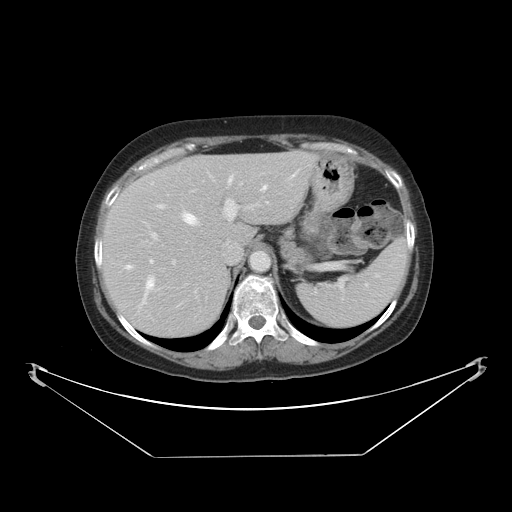 CT slice; Abdomen; Image size 512x512
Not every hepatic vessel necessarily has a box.
<segmentation>
  <hepatic_vessel>183:213:196:224, 141:277:153:304, 228:177:231:183, 150:260:152:262, 261:186:265:190, 158:205:162:207, 126:265:131:268, 152:233:156:237, 225:200:236:219</hepatic_vessel>
</segmentation>